Computed tomography; Slice index 455; Abdomen; Image width 330 mm; Image size 512x512
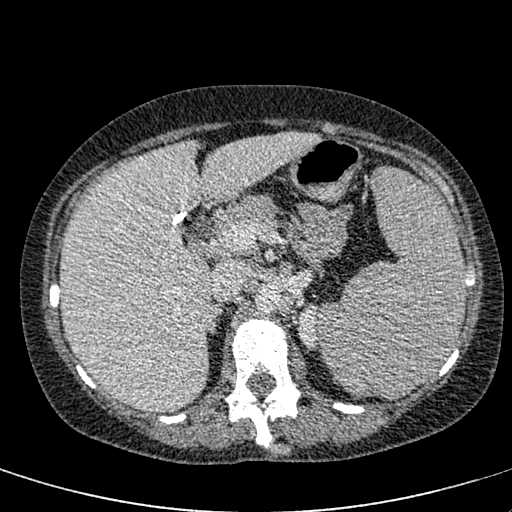

Liver at 60,133,320,411.
Kidney at 298,305,316,347.